FLAIR MRI.
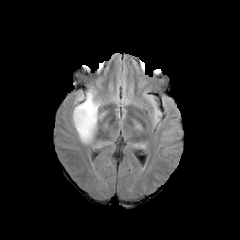
T1-weighted MR.
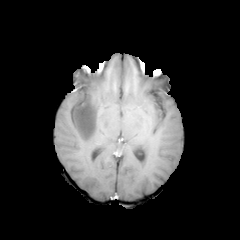
Post-contrast T1-weighted magnetic resonance.
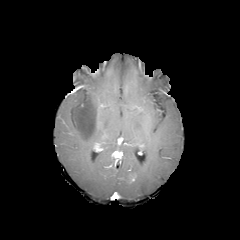
T2-weighted MRI.
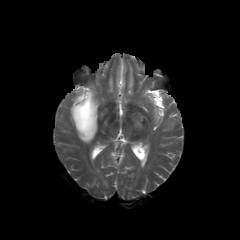
Non-enhancing tumor core = (76,95,94,137).
Edema = (70,85,104,143), (145,94,160,124), (93,141,106,150).